320x320; Magnetic resonance; Cardiac 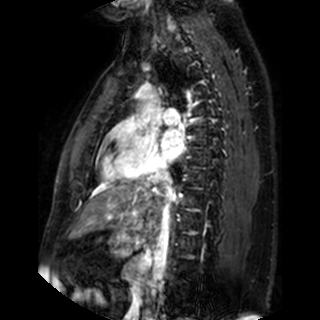 The left atrium is bounded by <bbox>161, 129, 184, 160</bbox>.